Slice 349/624. Field of view 350 mm wide, 0.70 mm slice spacing. CT image. 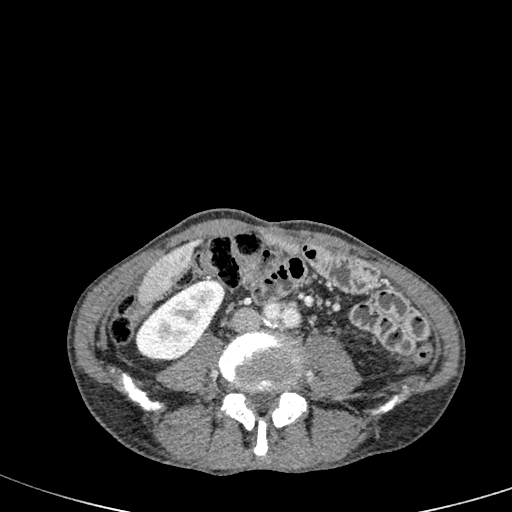

The kidney is located at 136, 280, 223, 359. The liver is located at 139, 238, 202, 303.